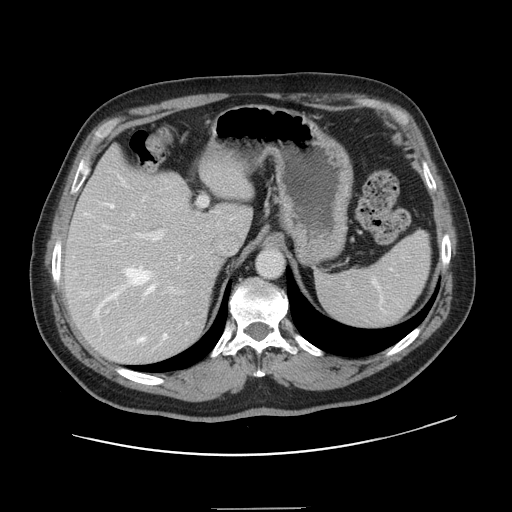
Liver, CT, 512x512 px

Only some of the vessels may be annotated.
{
  "hepatic_vessel": [
    "(x1=179, y1=257, x2=180, y2=259)",
    "(x1=126, y1=266, x2=149, y2=284)",
    "(x1=138, y1=337, x2=145, y2=341)",
    "(x1=146, y1=284, x2=154, y2=293)",
    "(x1=105, y1=295, x2=114, y2=300)",
    "(x1=132, y1=213, x2=134, y2=215)",
    "(x1=163, y1=334, x2=166, y2=338)",
    "(x1=172, y1=289, x2=175, y2=292)",
    "(x1=122, y1=180, x2=126, y2=186)",
    "(x1=107, y1=203, x2=113, y2=207)",
    "(x1=137, y1=232, x2=161, y2=240)"
  ]
}